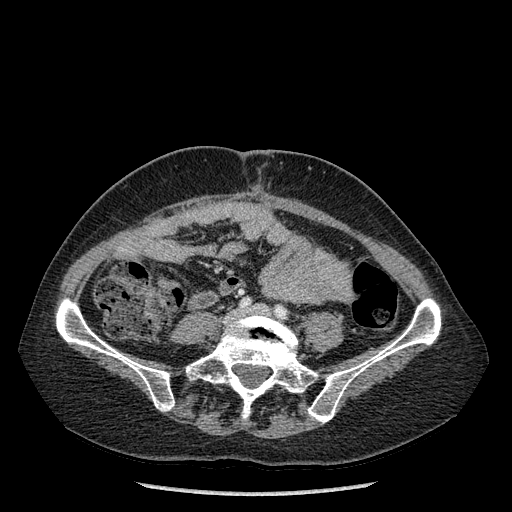
Computed tomography
Bone: 56, 298, 174, 411; 186, 314, 317, 419; 308, 298, 440, 423.